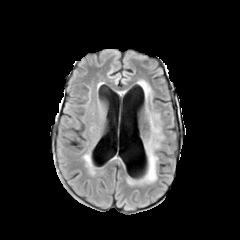
FLAIR MR image.
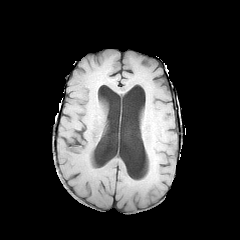
Same slice, T1-weighted MRI.
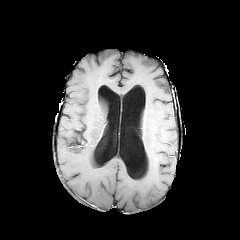
Post-contrast T1-weighted magnetic resonance.
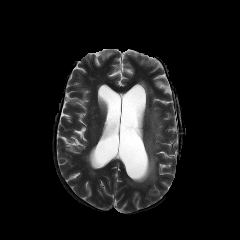
T2-weighted magnetic resonance.
Head
* edema: 139,81,150,101; 141,140,157,182